Field of view 419 mm wide, 5.00 mm slice spacing; CT image 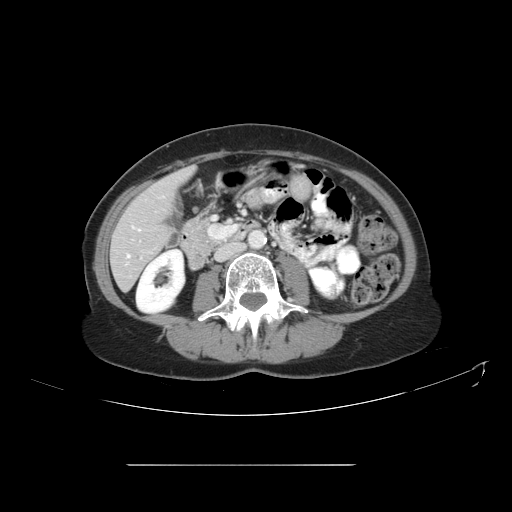

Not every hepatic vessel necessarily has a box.
hepatic vessel: (x1=161, y1=196, x2=164, y2=198), (x1=140, y1=257, x2=141, y2=259), (x1=137, y1=228, x2=140, y2=231), (x1=126, y1=254, x2=130, y2=257), (x1=132, y1=226, x2=135, y2=229)